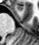 Hippocampus | Magnetic resonance
Anterior hippocampus at [15, 5, 23, 10].